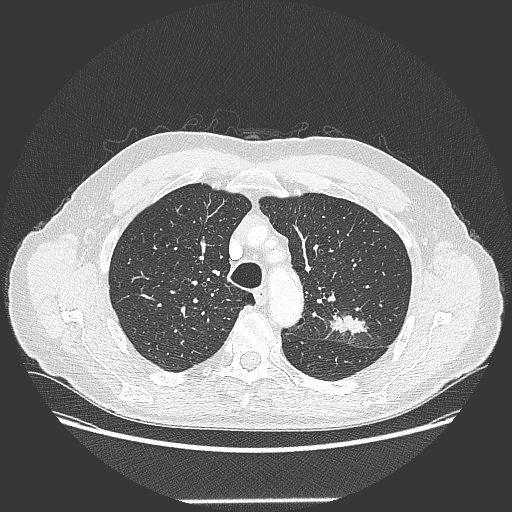

CT image, Lung, 512x512

<segmentation>
  <lung_tumor>330 313 369 334</lung_tumor>
</segmentation>